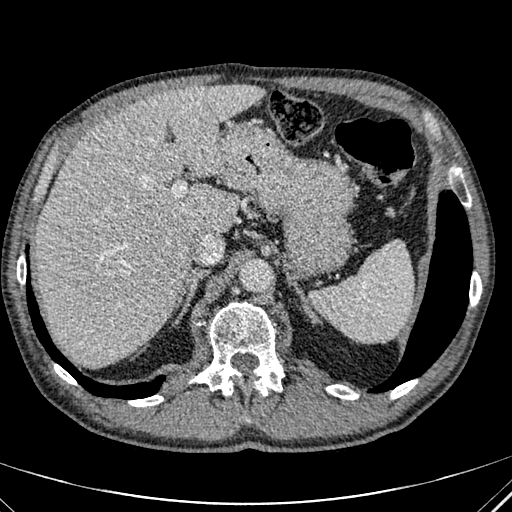
Computed tomography
Liver = (36,84,265,365).